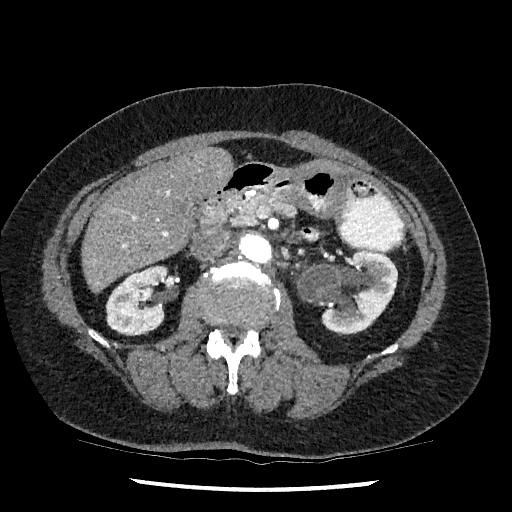

Computed tomography. * kidney: (322, 250, 397, 333), (106, 266, 176, 334)
* liver: (82, 148, 233, 291), (304, 163, 346, 173)